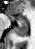 Magnetic resonance

Segmented structures:
• anterior hippocampus: (8, 15, 27, 21)
• posterior hippocampus: (14, 22, 28, 36)